FLAIR MRI.
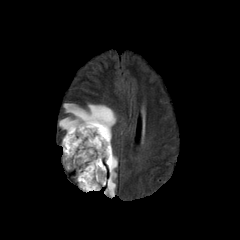
T1-weighted MR.
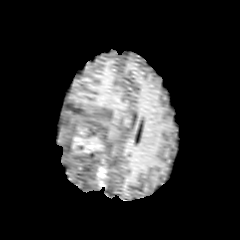
Post-contrast T1-weighted magnetic resonance.
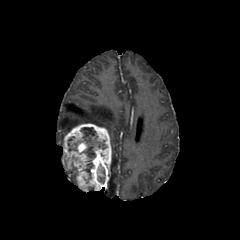
T2-weighted magnetic resonance.
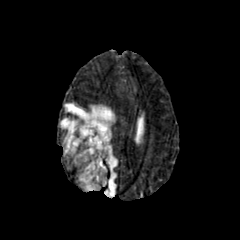
Brain.
Enhancing tumor at left=61, top=122, right=112, bottom=192.
Edema at left=104, top=152, right=117, bottom=197; left=59, top=103, right=116, bottom=137.
Non-enhancing tumor core at left=83, top=128, right=95, bottom=135; left=87, top=146, right=95, bottom=156.